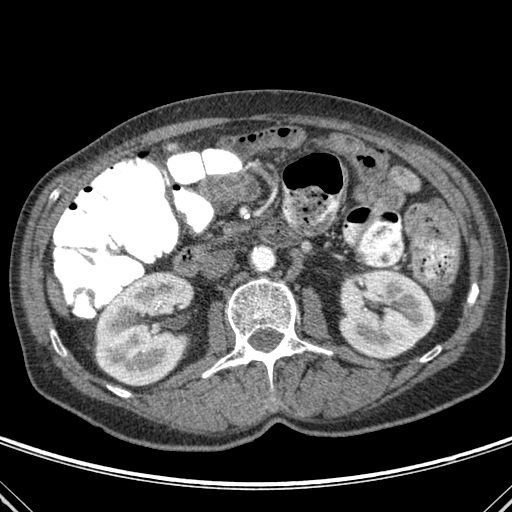

512x512. CT. <segmentation>
  <bone>left=468, top=283, right=478, bottom=304; left=50, top=329, right=66, bottom=355; left=420, top=346, right=441, bottom=362; left=241, top=208, right=249, bottom=218; left=202, top=278, right=332, bottom=387; left=107, top=385, right=130, bottom=397</bone>
  <liver>left=47, top=278, right=63, bottom=302</liver>
  <kidney>left=96, top=274, right=192, bottom=384; left=341, top=271, right=434, bottom=357</kidney>
</segmentation>